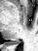

Medial temporal lobe | MRI slice
Posterior hippocampus: [9, 41, 20, 44].